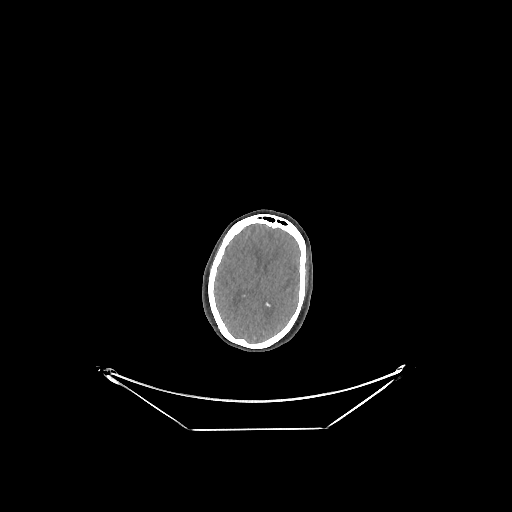
Brain | 512x512 | CT

Brain: bounding box <bbox>214, 223, 300, 343</bbox>.